Slice 28 of 52; 512x512; Abdomen; CT slice
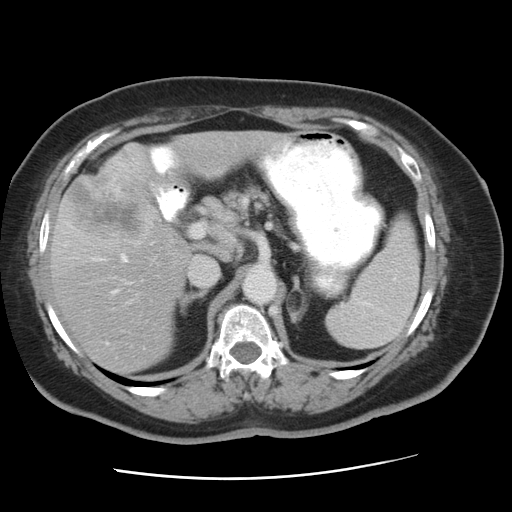

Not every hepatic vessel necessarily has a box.
{
  "liver_tumor": [
    "x1=63, y1=150, x2=152, y2=246"
  ],
  "hepatic_vessel": [
    "x1=151, y1=183, x2=167, y2=189",
    "x1=172, y1=162, x2=175, y2=164",
    "x1=193, y1=225, x2=201, y2=235",
    "x1=188, y1=256, x2=217, y2=285",
    "x1=125, y1=282, x2=127, y2=283",
    "x1=112, y1=290, x2=116, y2=292",
    "x1=163, y1=216, x2=167, y2=220",
    "x1=273, y1=145, x2=275, y2=147",
    "x1=157, y1=169, x2=166, y2=174",
    "x1=170, y1=150, x2=174, y2=155",
    "x1=120, y1=254, x2=126, y2=260"
  ]
}